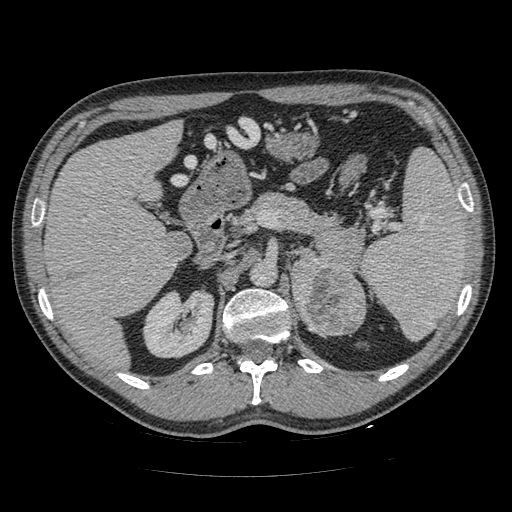
CT slice. 512x512 px.

The pancreatic tumor appears at 291:257:365:335. The pancreas appears at 247:191:363:278.